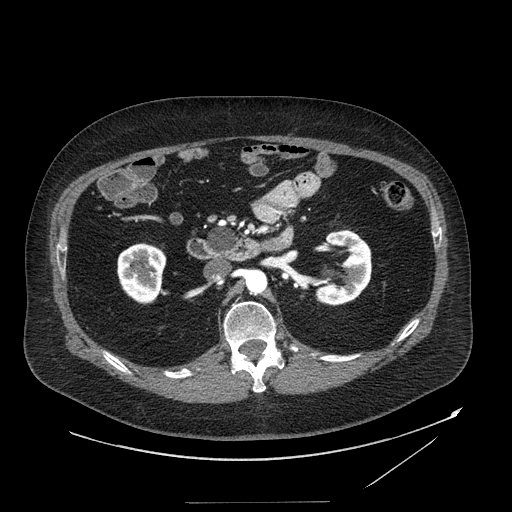
Abdomen, CT image, 512x512
The pancreatic tumor is at 209,227,233,252. 2 pancreas regions are located at 213,226,235,250; 205,229,229,254.